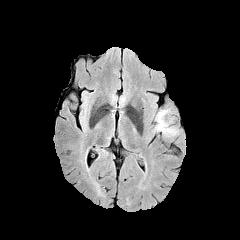
FLAIR MR.
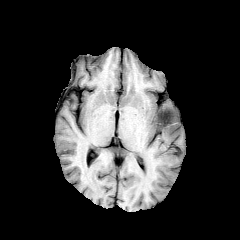
T1-weighted magnetic resonance.
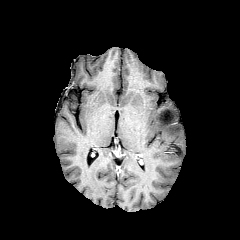
Post-contrast T1-weighted magnetic resonance of the same slice.
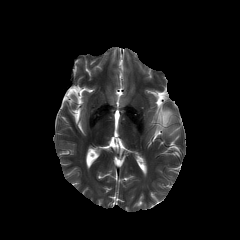
T2-weighted MRI.
Head
<segmentation>
  <edema>(x1=153, y1=109, x2=178, y2=136)</edema>
</segmentation>